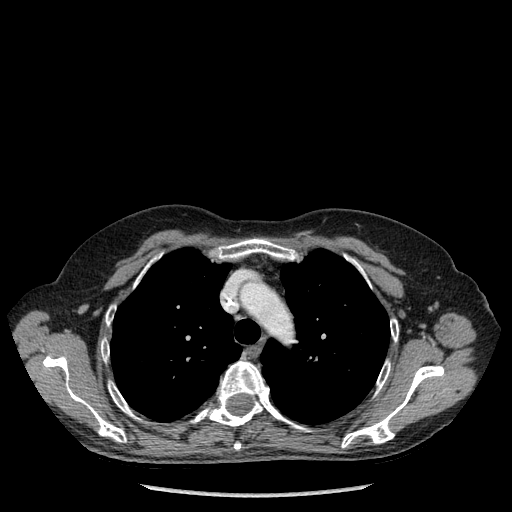

CT
bone:
  - x1=133 y1=265 x2=148 y2=287
  - x1=341 y1=366 x2=444 y2=447
  - x1=374 y1=360 x2=390 y2=395
  - x1=105 y1=305 x2=114 y2=325
  - x1=234 y1=441 x2=240 y2=449
  - x1=108 y1=381 x2=139 y2=419
  - x1=43 y1=355 x2=126 y2=442
  - x1=390 y1=318 x2=398 y2=341
  - x1=347 y1=257 x2=370 y2=287
  - x1=101 y1=338 x2=109 y2=362
  - x1=210 y1=239 x2=298 y2=260
  - x1=190 y1=361 x2=311 y2=431
lung:
  - x1=110 y1=247 x2=260 y2=421
  - x1=261 y1=249 x2=389 y2=424